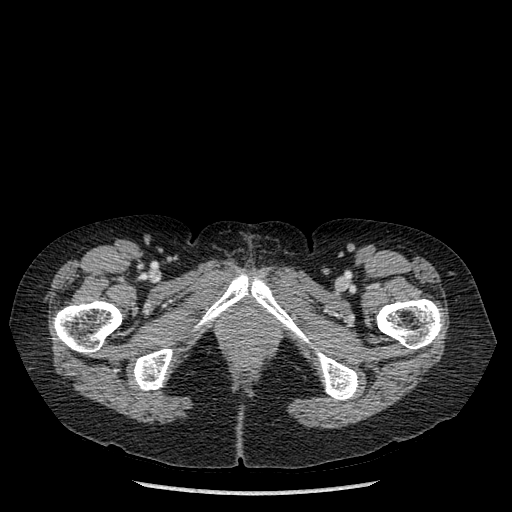
512x512 px. CT.
<segmentation>
  <bone>[x1=193, y1=272, x2=358, y2=400], [x1=53, y1=300, x2=122, y2=353], [x1=376, y1=299, x2=443, y2=349], [x1=133, y1=348, x2=172, y2=390]</bone>
</segmentation>